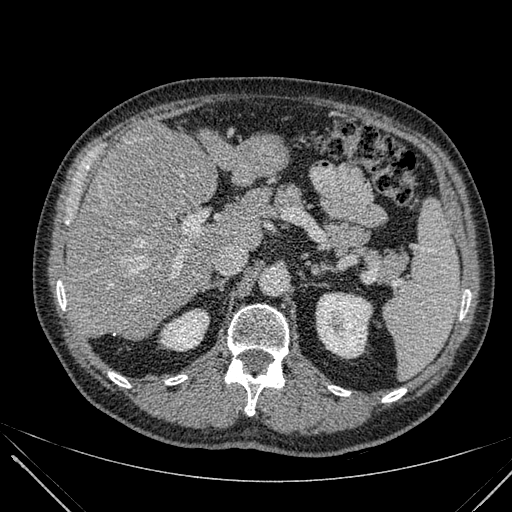
CT. 512x512 px.

{"liver": ["left=64, top=124, right=262, bottom=340", "left=265, top=188, right=272, bottom=200", "left=197, top=129, right=273, bottom=184"], "kidney": ["left=316, top=294, right=371, bottom=357", "left=162, top=311, right=208, bottom=350"]}